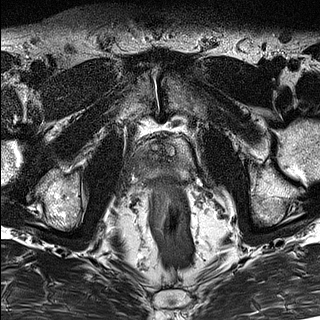
T2-weighted MRI.
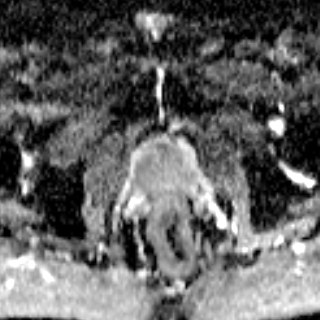
ADC MR image of the same slice.
320x320 px, Pelvis
<segmentation>
  <prostate_transition_zone>l=144, t=140, r=179, b=169</prostate_transition_zone>
  <prostate_peripheral_zone>l=137, t=141, r=194, b=184</prostate_peripheral_zone>
</segmentation>